Brain; 240x240
FLAIR magnetic resonance.
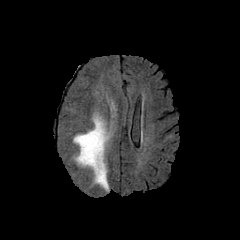
T1-weighted MRI.
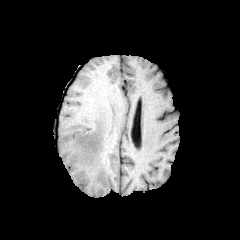
Post-contrast T1-weighted magnetic resonance.
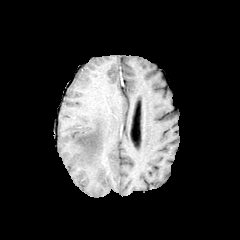
T2-weighted MR image.
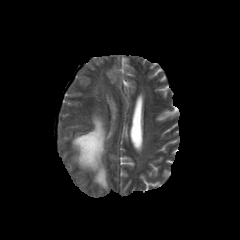
The edema lies within rect(73, 113, 111, 190).